FLAIR MRI.
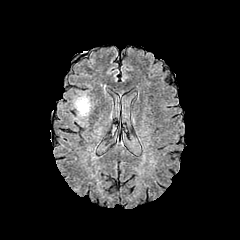
T1-weighted magnetic resonance.
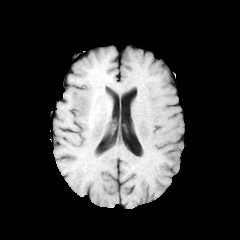
Post-contrast T1-weighted MR image.
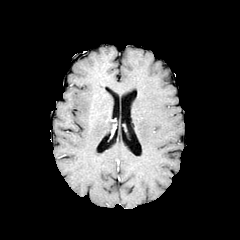
T2-weighted MR.
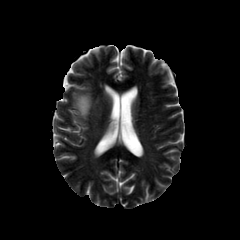
Brain, Image size 240x240
edema: box(75, 96, 90, 116)